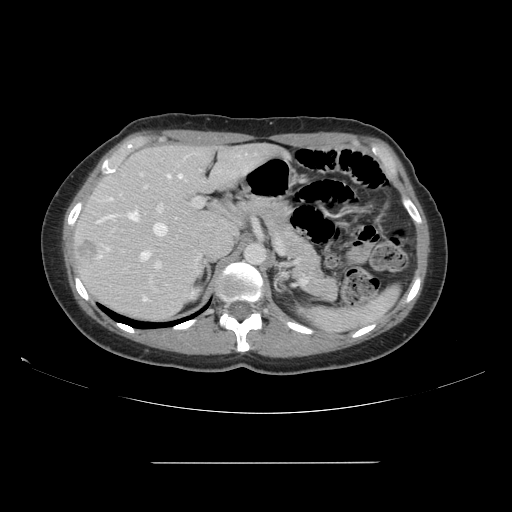

CT scan slice. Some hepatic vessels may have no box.
[15/17] hepatic vessel: (left=178, top=174, right=186, bottom=180), (left=157, top=203, right=162, bottom=211), (left=102, top=245, right=109, bottom=250), (left=185, top=155, right=189, bottom=157), (left=97, top=197, right=112, bottom=200), (left=153, top=223, right=166, bottom=235), (left=193, top=198, right=202, bottom=206), (left=190, top=153, right=195, bottom=154), (left=97, top=251, right=102, bottom=258), (left=167, top=175, right=170, bottom=177), (left=155, top=262, right=160, bottom=268), (left=95, top=215, right=115, bottom=223), (left=140, top=251, right=150, bottom=260), (left=126, top=209, right=138, bottom=221), (left=143, top=295, right=149, bottom=300) | liver tumor: (left=77, top=241, right=97, bottom=259)